Lung | CT scan slice | Slice 186/241 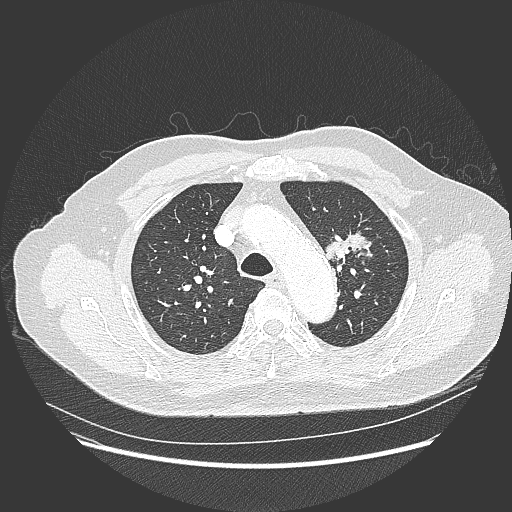 The lung tumor appears at <bbox>323, 229, 373, 264</bbox>.